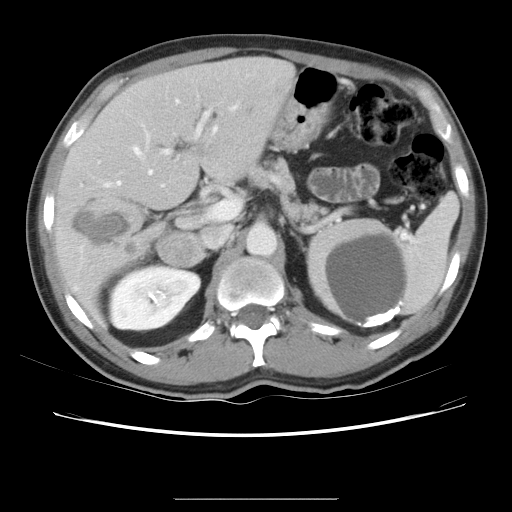

CT slice, Image size 512x512, Abdomen
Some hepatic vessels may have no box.
The liver tumor is located at box=[68, 208, 137, 258]. 11 hepatic vessel regions appear at box=[212, 201, 238, 218]; box=[161, 183, 163, 185]; box=[147, 135, 147, 138]; box=[148, 169, 151, 173]; box=[133, 146, 141, 155]; box=[161, 148, 172, 153]; box=[104, 181, 120, 186]; box=[175, 99, 178, 102]; box=[212, 126, 217, 132]; box=[194, 107, 211, 138]; box=[230, 104, 237, 110].